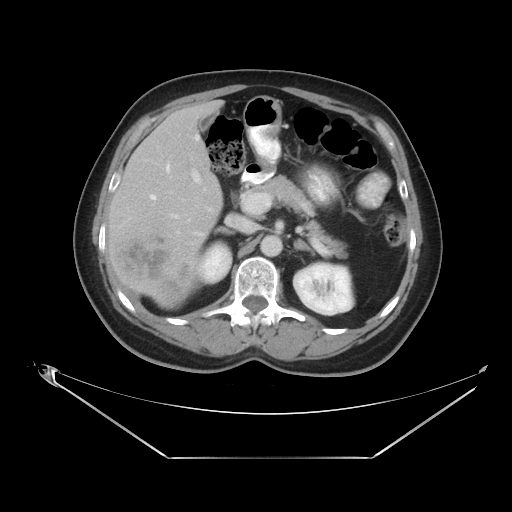 CT. Liver. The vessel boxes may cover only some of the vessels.
Hepatic vessel = <bbox>191, 169, 201, 183</bbox>.
Liver tumor = <bbox>111, 229, 192, 306</bbox>.